CT image | Slice 27 of 91 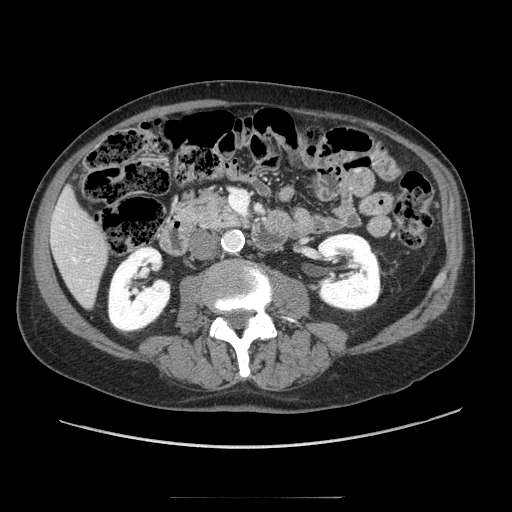
pancreas: x1=196, y1=193, x2=246, y2=229